CT scan slice
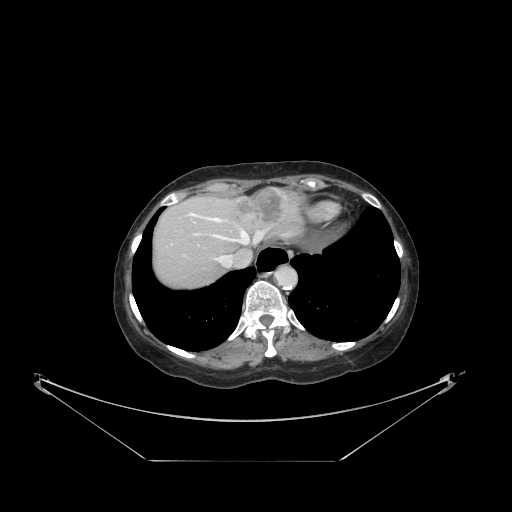

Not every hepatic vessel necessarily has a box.
The liver tumor lies within [x1=237, y1=189, x2=285, y2=225]. 5 hepatic vessel regions are located at [x1=206, y1=227, x2=265, y2=244], [x1=193, y1=234, x2=198, y2=234], [x1=187, y1=212, x2=195, y2=222], [x1=205, y1=217, x2=228, y2=222], [x1=215, y1=251, x2=250, y2=267].